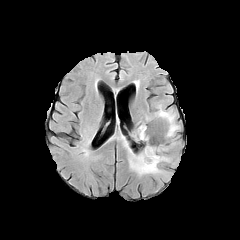
FLAIR MRI.
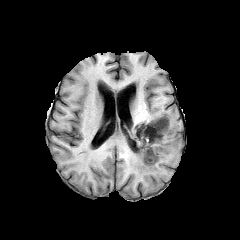
T1-weighted magnetic resonance of the same slice.
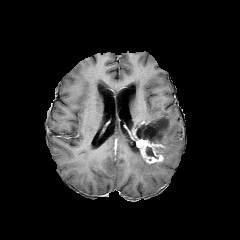
Same slice, post-contrast T1-weighted MR image.
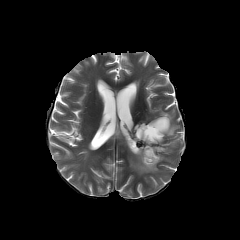
T2-weighted MR image.
Head
Edema at 124:105:179:175.
Non-enhancing tumor core at 146:146:154:156, 132:135:144:159, 134:118:168:154.
Enhancing tumor at 137:138:163:163.